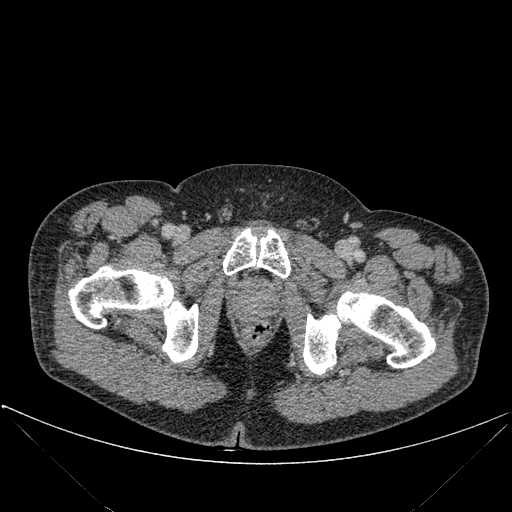

CT image.
3 bone regions appear at (68, 266, 198, 362), (223, 229, 290, 277), (303, 292, 435, 374).